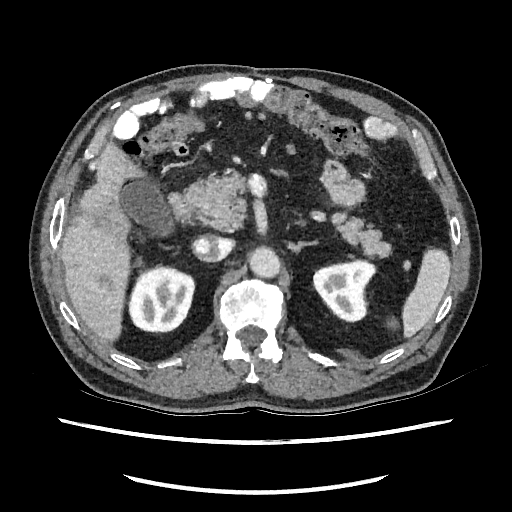

CT scan slice

Liver lesion: 94 199 127 238, 96 274 110 287.
Kidney: 313 259 375 321, 129 265 194 332.
Liver: 62 146 144 340.